Image size 512x512, CT
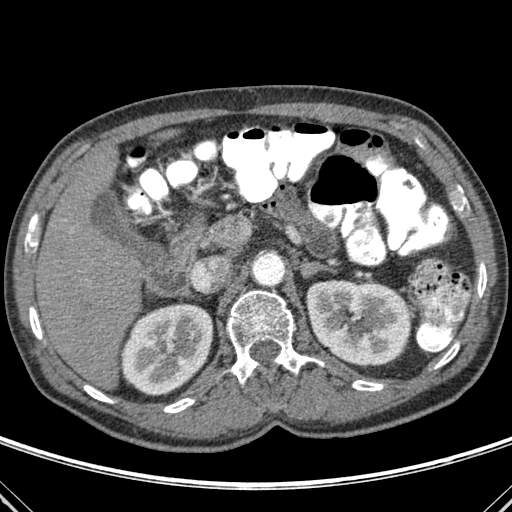

Kidney at 122, 305, 211, 393; 308, 281, 409, 364.
Bone at 352, 380, 383, 391; 25, 214, 37, 248; 477, 263, 486, 297; 29, 307, 42, 339; 454, 187, 467, 210; 164, 398, 194, 412; 434, 342, 459, 368; 84, 385, 112, 403; 226, 290, 324, 383.
Liver at 36, 152, 145, 386.